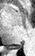

MR image

Posterior hippocampus — <box>11,43,21,48</box>.